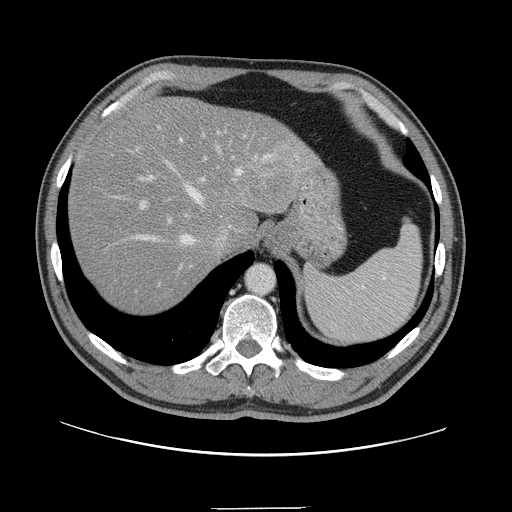 Liver; CT

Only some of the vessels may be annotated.
Liver tumor — region(249, 186, 275, 205).
Principal 15 of 18 hepatic vessel regions — region(169, 218, 171, 222); region(133, 235, 158, 239); region(140, 201, 147, 208); region(136, 147, 138, 150); region(218, 132, 225, 134); region(140, 176, 152, 180); region(200, 178, 205, 181); region(179, 235, 194, 244); region(236, 169, 242, 174); region(255, 156, 259, 159); region(261, 155, 269, 160); region(180, 139, 182, 142); region(187, 187, 202, 202); region(167, 163, 173, 169); region(218, 146, 220, 152).